Abdomen. CT scan slice. Field of view 404x404 mm.

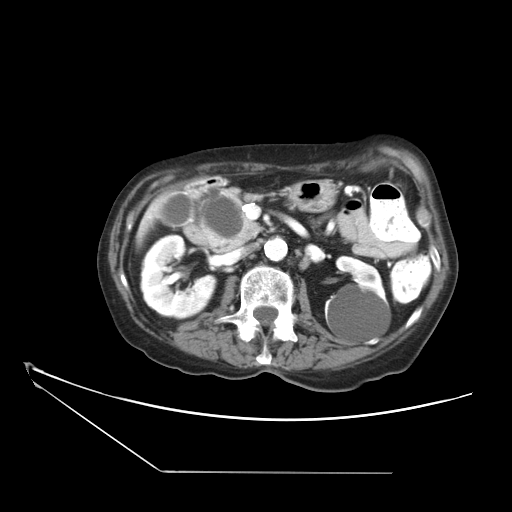
Annotated regions:
• pancreas: rect(195, 188, 261, 253)
• pancreatic tumor: rect(202, 196, 244, 238)